Field of view 500 mm wide, 5.00 mm slice spacing, Abdomen, CT image

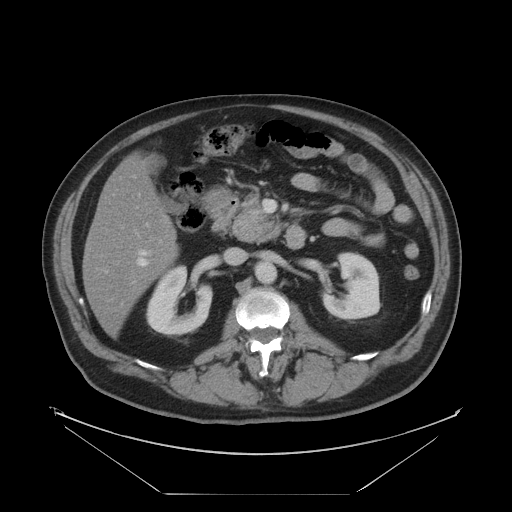

Segmented structures:
* pancreas: x1=235 y1=195 x2=279 y2=241